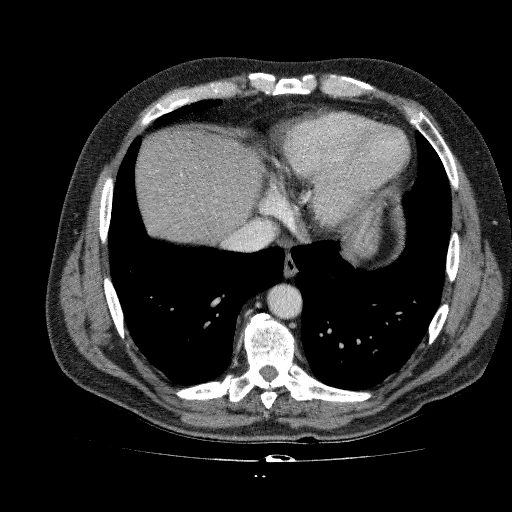 Liver. CT. 512x512 px.

Annotated regions:
* liver: bbox=[135, 127, 265, 243]